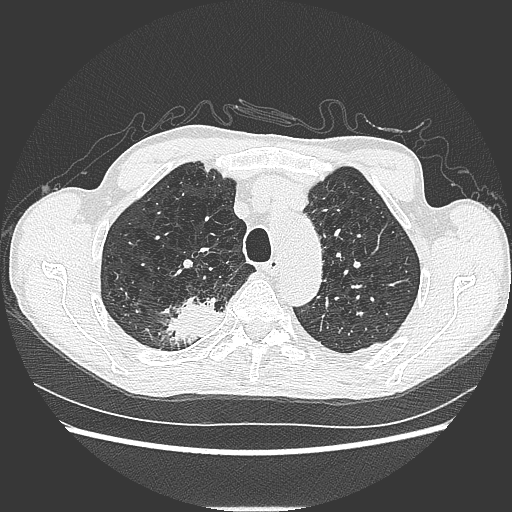 CT slice; Chest
The lung tumor is at region(157, 294, 225, 349).